Slice 102 of 155 | 240x240 | Image width 240 mm | Brain
FLAIR MRI.
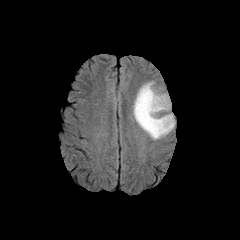
T1-weighted MRI.
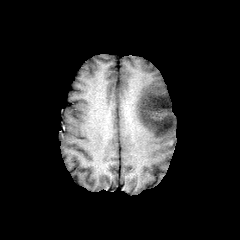
Post-contrast T1-weighted magnetic resonance.
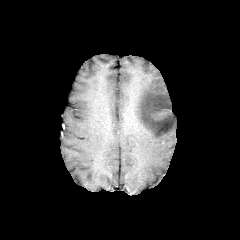
T2-weighted MR image.
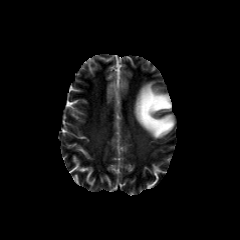
Edema: x1=133 y1=81 x2=175 y2=140.